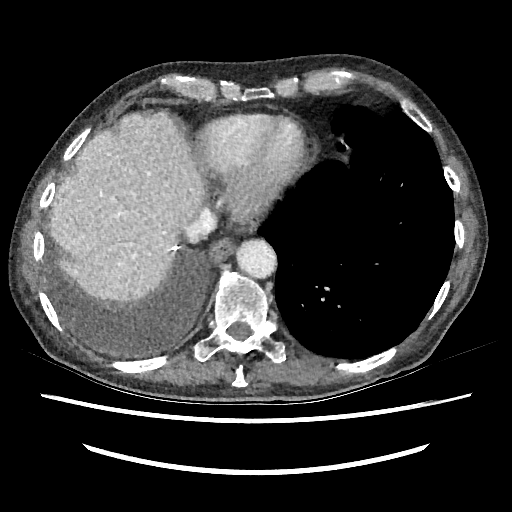

Computed tomography. Abdomen. <segmentation>
  <liver>bbox(50, 113, 204, 300)</liver>
</segmentation>